Image size 512x512. Chest. CT image.
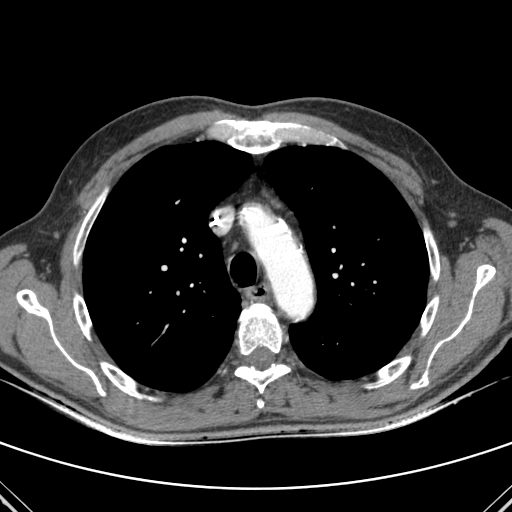

{
  "lung": [
    {"x1": 263, "y1": 145, "x2": 428, "y2": 380},
    {"x1": 83, "y1": 141, "x2": 253, "y2": 392}
  ],
  "bone": [
    {"x1": 257, "y1": 399, "x2": 263, "y2": 407},
    {"x1": 100, "y1": 362, "x2": 144, "y2": 398},
    {"x1": 410, "y1": 371, "x2": 428, "y2": 388},
    {"x1": 216, "y1": 119, "x2": 298, "y2": 153},
    {"x1": 16, "y1": 289, "x2": 105, "y2": 396},
    {"x1": 424, "y1": 228, "x2": 439, "y2": 280},
    {"x1": 368, "y1": 356, "x2": 410, "y2": 387},
    {"x1": 234, "y1": 363, "x2": 290, "y2": 393},
    {"x1": 427, "y1": 264, "x2": 495, "y2": 365},
    {"x1": 73, "y1": 293, "x2": 91, "y2": 339},
    {"x1": 73, "y1": 188, "x2": 107, "y2": 265},
    {"x1": 237, "y1": 303, "x2": 282, "y2": 356},
    {"x1": 421, "y1": 296, "x2": 438, "y2": 335}
  ]
}